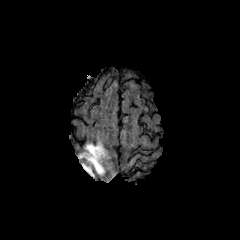
FLAIR MR.
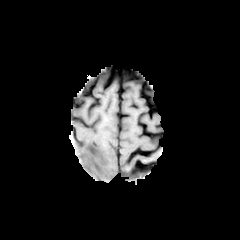
Same slice, T1-weighted MR.
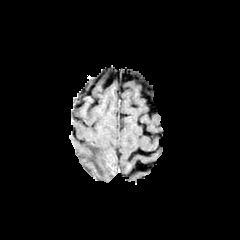
Post-contrast T1-weighted magnetic resonance.
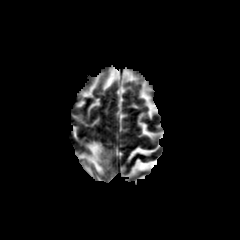
Same slice, T2-weighted magnetic resonance.
Brain. 240x240 px.
{"edema": ["x1=78 y1=141 x2=113 y2=176"]}